FLAIR MR.
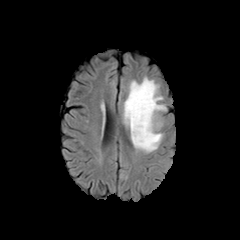
T1-weighted MRI.
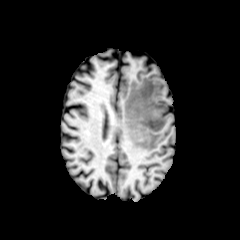
Post-contrast T1-weighted MRI.
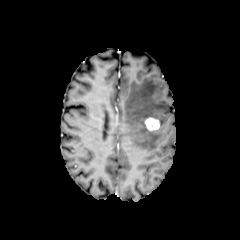
T2-weighted MRI.
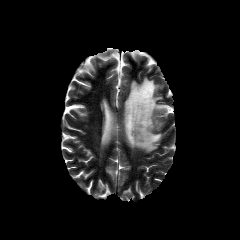
Brain.
edema: box=[124, 77, 167, 152] | enhancing tumor: box=[144, 117, 160, 130]